MR; Image size 34x53
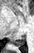
The posterior hippocampus is bounded by 11 34 26 46.